Slice 294/781; CT image 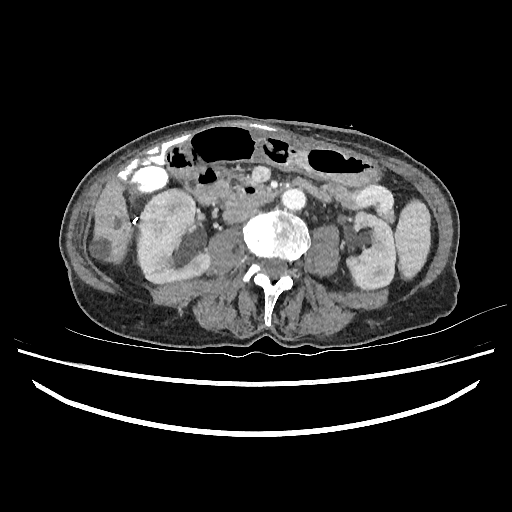
<segmentation>
  <kidney>347, 212, 395, 288; 138, 190, 209, 283</kidney>
  <liver>90, 179, 130, 263; 130, 188, 136, 203</liver>
  <focal_liver_lesion>90, 240, 110, 258</focal_liver_lesion>
</segmentation>